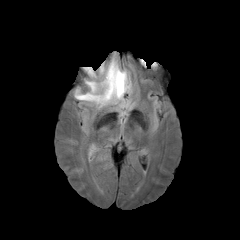
FLAIR MR image.
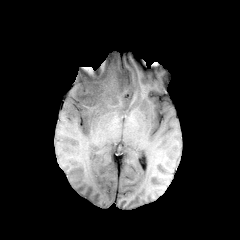
T1-weighted magnetic resonance.
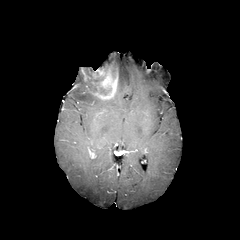
Same slice, post-contrast T1-weighted MR image.
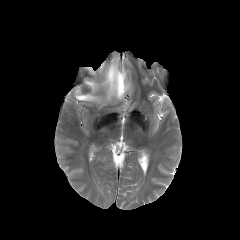
Same slice, T2-weighted MR.
Edema = 73:62:134:117.
Non-enhancing tumor core = 99:54:120:81, 79:67:110:95.
Enhancing tumor = 94:68:117:100.